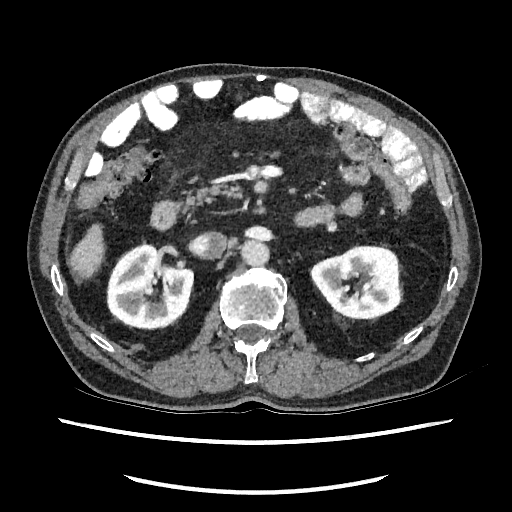 CT image
Kidney — x1=310 y1=246 x2=402 y2=318, x1=107 y1=242 x2=193 y2=329.
Liver — x1=71 y1=228 x2=102 y2=277.